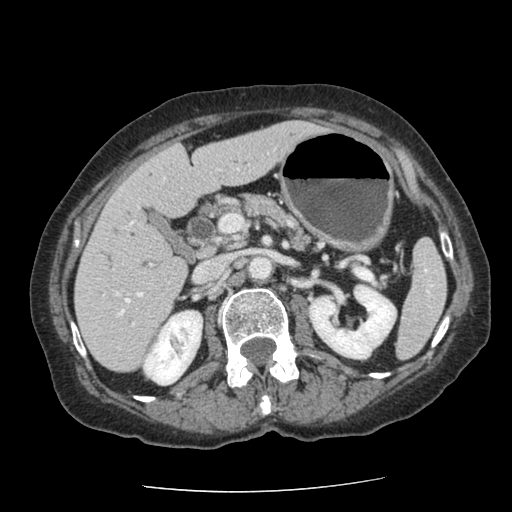
Abdomen | Computed tomography

Findings:
* pancreas: [x1=242, y1=194, x2=309, y2=250]